Slice 93 of 155. Head. Image size 240x240.
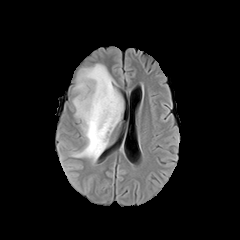
FLAIR MRI.
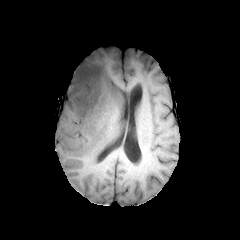
T1-weighted magnetic resonance.
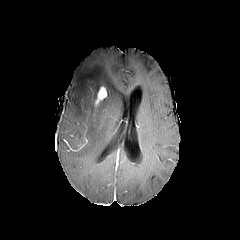
Post-contrast T1-weighted MR image.
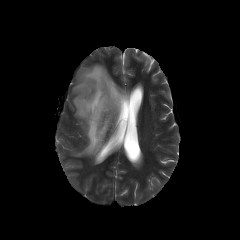
Same slice, T2-weighted magnetic resonance.
Non-enhancing tumor core — box=[93, 69, 101, 79]; box=[86, 84, 102, 109].
Edema — box=[72, 64, 123, 162].
Enhancing tumor — box=[95, 86, 106, 105].